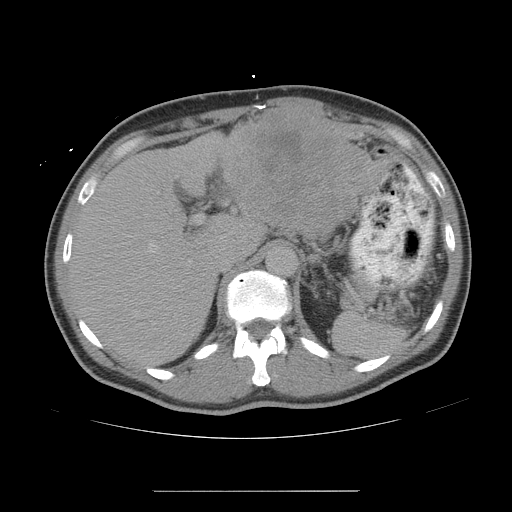 CT | Abdomen
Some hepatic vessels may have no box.
<segmentation>
  <liver_tumor>(x1=228, y1=108, x2=381, y2=233)</liver_tumor>
  <hepatic_vessel>(x1=194, y1=214, x2=203, y2=223), (x1=148, y1=240, x2=157, y2=252), (x1=169, y1=210, x2=170, y2=211), (x1=181, y1=217, x2=185, y2=220), (x1=187, y1=259, x2=191, y2=264), (x1=232, y1=208, x2=235, y2=211), (x1=189, y1=243, x2=192, y2=246), (x1=195, y1=239, x2=197, y2=241), (x1=225, y1=202, x2=227, y2=203), (x1=373, y1=186, x2=376, y2=188)</hepatic_vessel>
</segmentation>